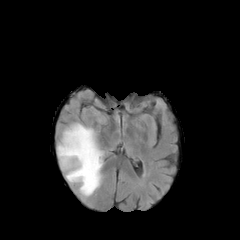
FLAIR MRI.
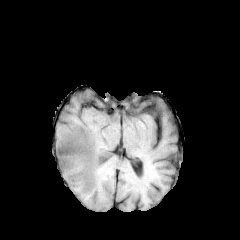
T1-weighted MR image of the same slice.
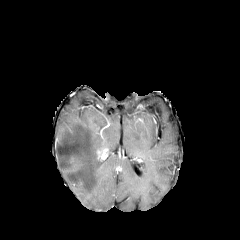
Post-contrast T1-weighted MRI of the same slice.
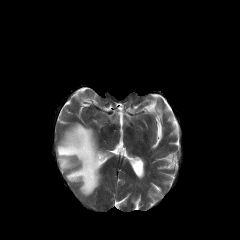
T2-weighted MR.
240x240 | Head
Edema: bounding box (x1=57, y1=123, x2=102, y2=196).